CT image, Pelvis

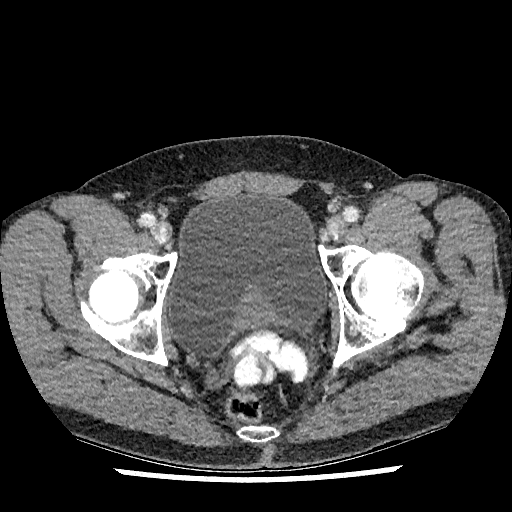
{
  "urinary_bladder": [
    "(left=167, top=196, right=328, bottom=353)"
  ]
}